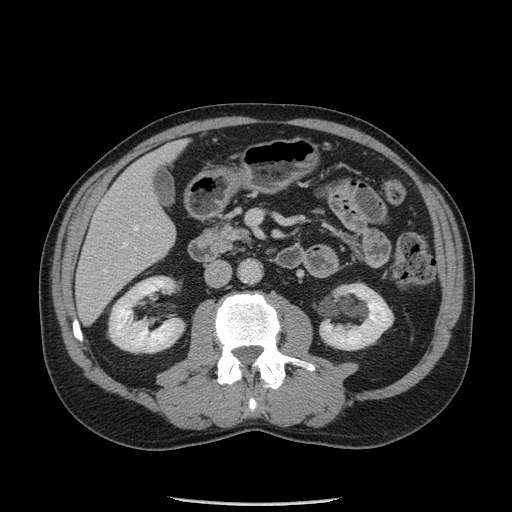

512x512. CT. Abdomen. * pancreas: 203, 222, 249, 253